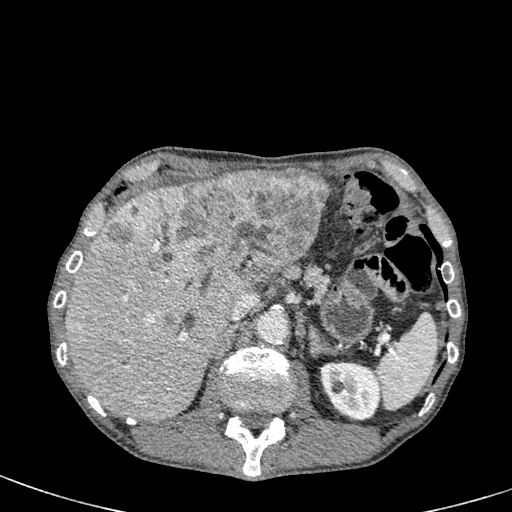 512x512. Liver. CT scan slice. kidney: 321, 363, 379, 419 | focal liver lesion: 107, 223, 132, 242; 164, 315, 174, 324; 177, 170, 330, 286 | liver: 274, 260, 296, 274; 263, 168, 316, 175; 64, 183, 253, 420